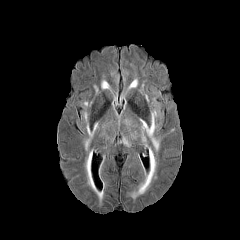
FLAIR MR image.
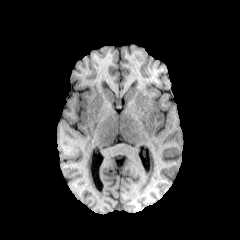
T1-weighted MRI.
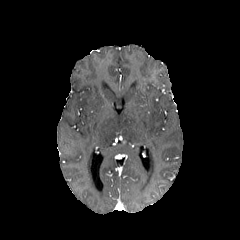
Post-contrast T1-weighted MR image.
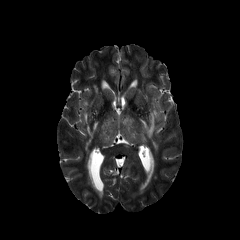
T2-weighted magnetic resonance of the same slice.
Head; 240x240 px
5 edema regions are located at [140, 111, 158, 151], [85, 123, 97, 150], [84, 150, 104, 201], [131, 148, 156, 199], [101, 80, 109, 89].